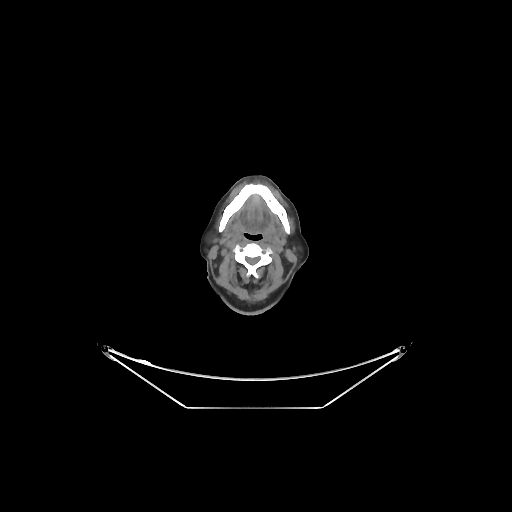
CT scan slice; 512x512 px
2 bone regions appear at {"x1": 219, "y1": 184, "x2": 289, "y2": 233}, {"x1": 234, "y1": 243, "x2": 271, "y2": 277}.